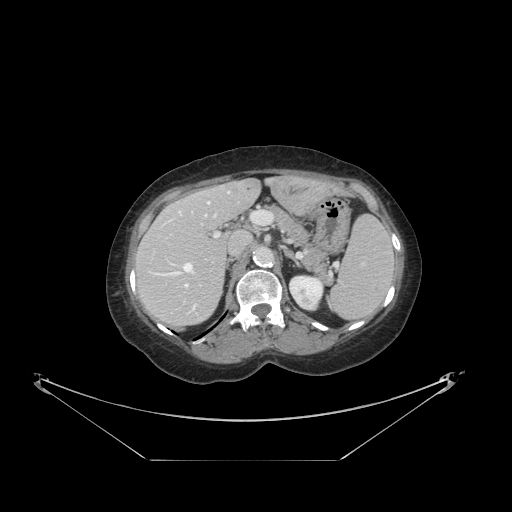 512x512, Abdomen, CT scan slice
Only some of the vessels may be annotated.
Hepatic vessel: bounding box (left=228, top=191, right=229, bottom=192), (left=205, top=215, right=206, bottom=216), (left=214, top=214, right=216, bottom=217), (left=157, top=272, right=178, bottom=275), (left=185, top=284, right=187, bottom=286), (left=251, top=210, right=272, bottom=223), (left=207, top=201, right=209, bottom=203), (left=178, top=211, right=181, bottom=215), (left=183, top=263, right=192, bottom=273), (left=214, top=232, right=219, bottom=237), (left=192, top=306, right=194, bottom=309).